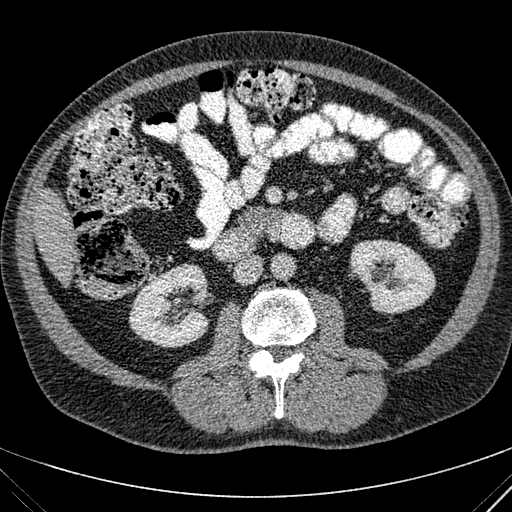 Computed tomography. Abdomen.
<segmentation>
  <kidney>x1=129 y1=264 x2=207 y2=346, x1=351 y1=240 x2=434 y2=313</kidney>
  <liver>x1=36 y1=188 x2=73 y2=283</liver>
</segmentation>